Computed tomography.

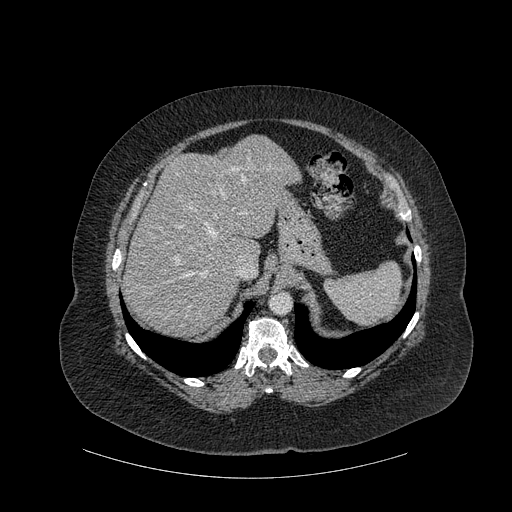 Segmented structures:
* lung: (121, 301, 254, 376), (295, 277, 416, 368)
* liver: (122, 135, 299, 337)
* bone: (343, 368, 360, 377), (126, 333, 145, 358), (414, 246, 421, 261), (403, 312, 418, 337), (401, 210, 410, 220), (112, 249, 121, 269), (184, 378, 203, 386), (235, 318, 308, 376)